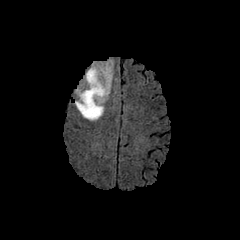
FLAIR MRI.
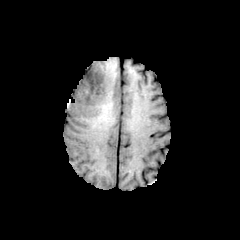
T1-weighted MR.
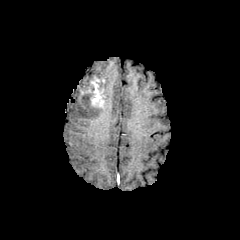
Post-contrast T1-weighted MR image of the same slice.
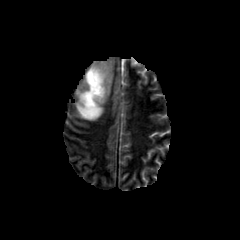
T2-weighted MR.
Head
The enhancing tumor lies within <box>81,72,105,107</box>. 2 edema regions appear at <box>84,64,112,99</box>, <box>75,89,104,121</box>.